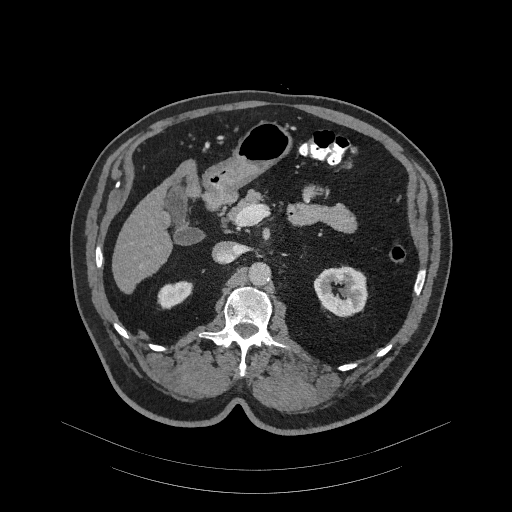

512x512 px. CT.

The pancreas is at <box>230,190,262,221</box>.